Slice 126 of 155.
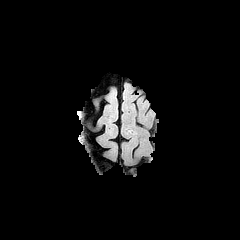
FLAIR MRI.
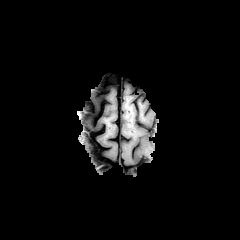
Same slice, T1-weighted MR.
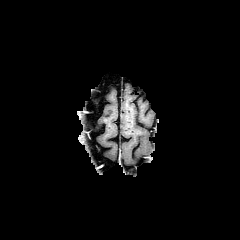
Same slice, post-contrast T1-weighted MRI.
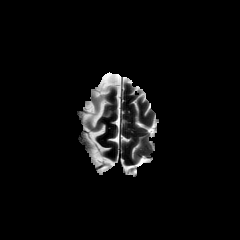
T2-weighted MRI.
- non-enhancing tumor core: [124, 106, 133, 125]